FLAIR magnetic resonance.
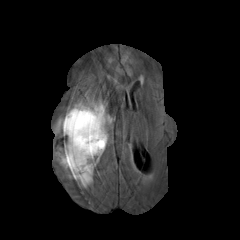
T1-weighted MRI.
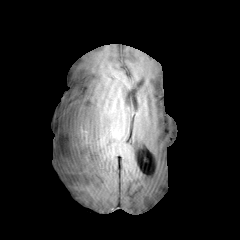
Post-contrast T1-weighted MR.
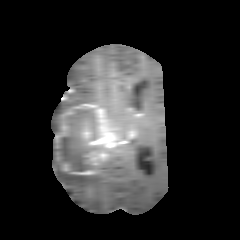
T2-weighted magnetic resonance.
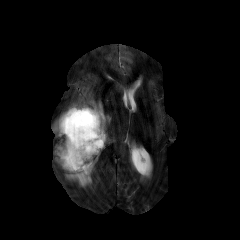
Brain. 240x240.
{
  "enhancing_tumor": [
    "region(72, 170, 95, 174)",
    "region(55, 123, 67, 140)",
    "region(74, 104, 115, 165)"
  ],
  "edema": [
    "region(60, 87, 107, 115)",
    "region(54, 157, 93, 188)"
  ],
  "non-enhancing_tumor_core": [
    "region(53, 109, 105, 176)"
  ]
}